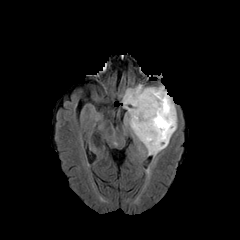
FLAIR MR image.
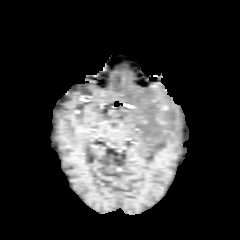
Same slice, T1-weighted magnetic resonance.
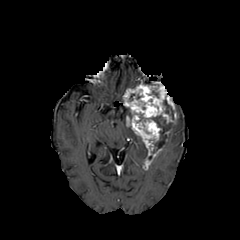
Post-contrast T1-weighted MRI.
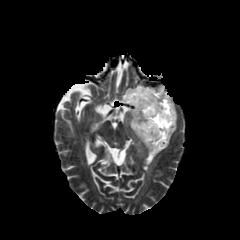
T2-weighted MRI of the same slice.
enhancing_tumor:
  - [123, 85, 177, 123]
  - [125, 114, 161, 155]
edema:
  - [123, 107, 148, 157]
  - [152, 115, 177, 159]
non-enhancing_tumor_core:
  - [135, 114, 173, 148]
  - [162, 99, 174, 119]